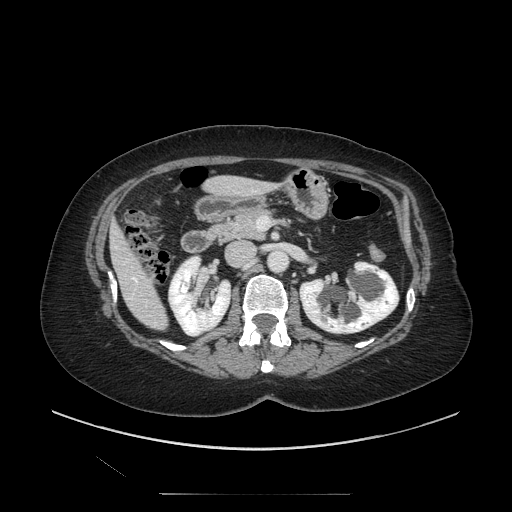 CT slice
The pancreas is at (left=218, top=209, right=272, bottom=243).